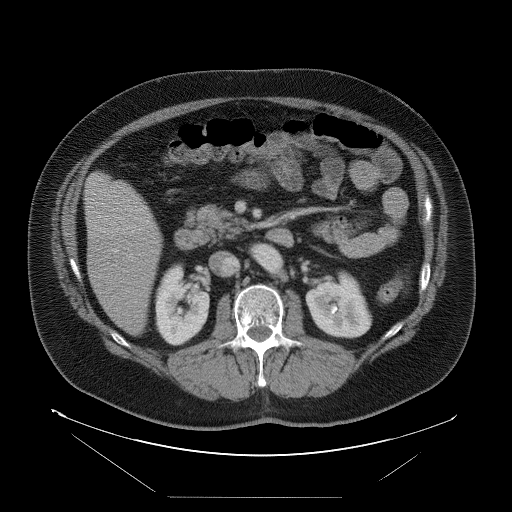

Abdomen. CT slice. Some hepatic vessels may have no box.
- hepatic vessel: 129, 254, 132, 257; 113, 248, 117, 251; 149, 224, 151, 226; 106, 218, 107, 219